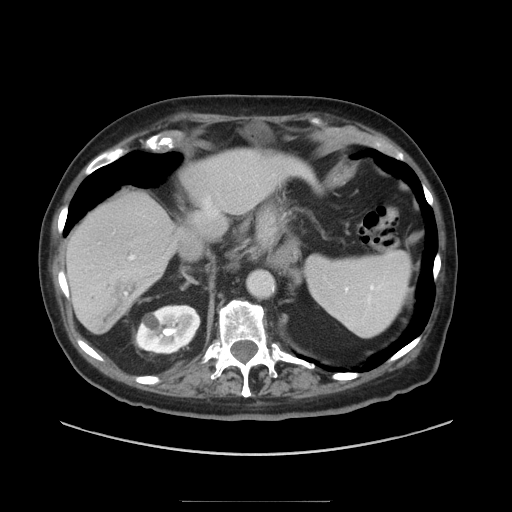 CT scan slice, Image size 512x512, Abdomen
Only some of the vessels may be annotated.
3 hepatic vessel regions appear at x1=130, y1=255, x2=134, y2=259; x1=204, y1=196, x2=217, y2=216; x1=125, y1=292, x2=127, y2=294.